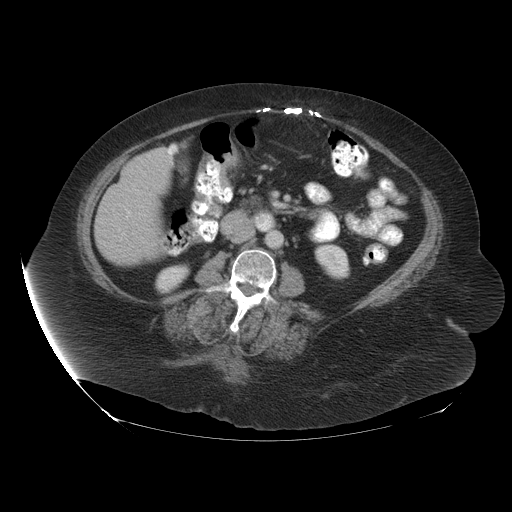 CT scan slice
2 colon tumor regions appear at (x1=219, y1=144, x2=237, y2=188), (x1=198, y1=154, x2=211, y2=172).